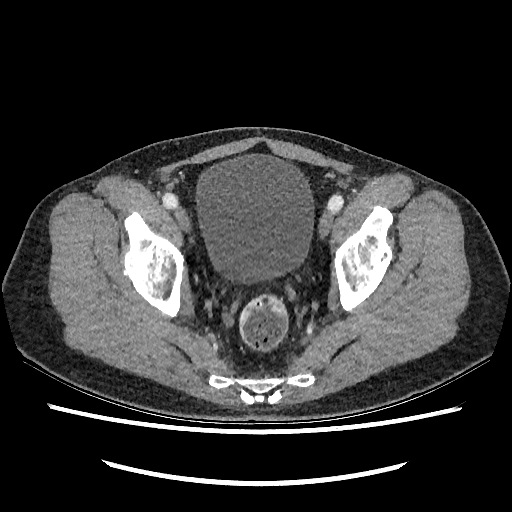 CT slice. 512x512 px. Pelvis. urinary bladder: [195, 153, 314, 284]